Slice 8/40. MR.
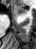

The anterior hippocampus is at (15,6,25,14).